Liver, 512x512, Slice index 254, CT scan slice 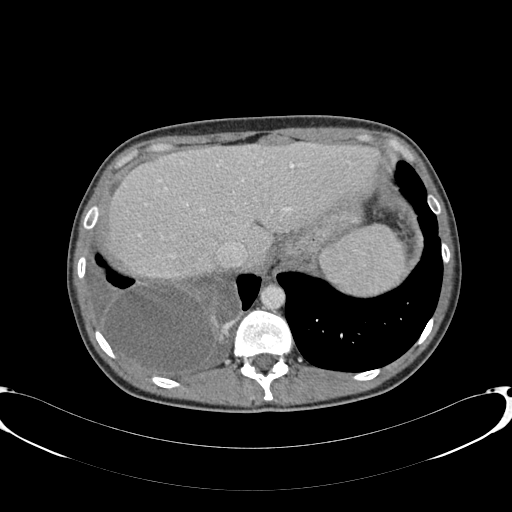 The liver lies within 107 142 379 278.